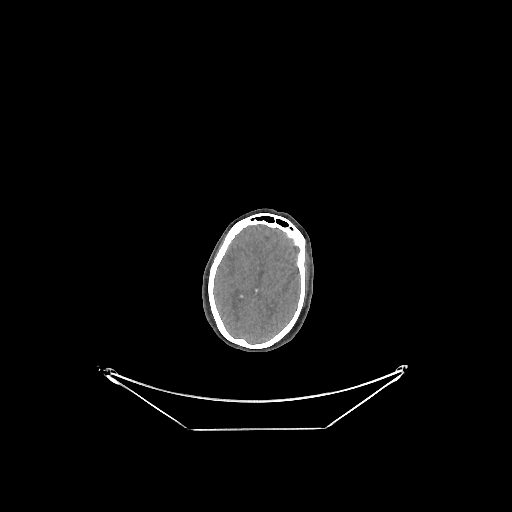 Head, CT image
Brain — region(213, 224, 300, 344).